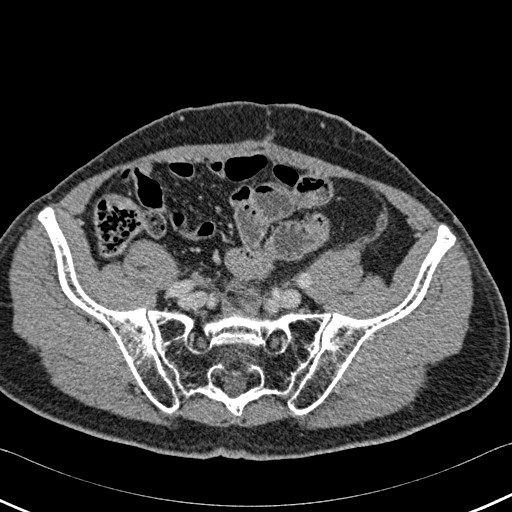
512x512 px. Computed tomography.
bone: 38:208:455:415